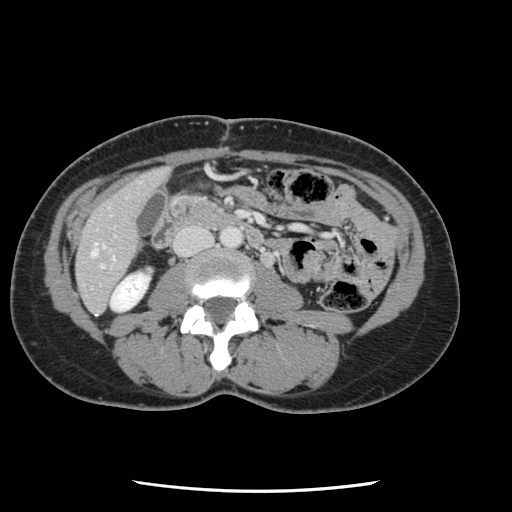

CT slice
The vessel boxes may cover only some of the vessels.
2 hepatic vessel regions are located at l=92, t=243, r=97, b=255; l=101, t=264, r=102, b=266.